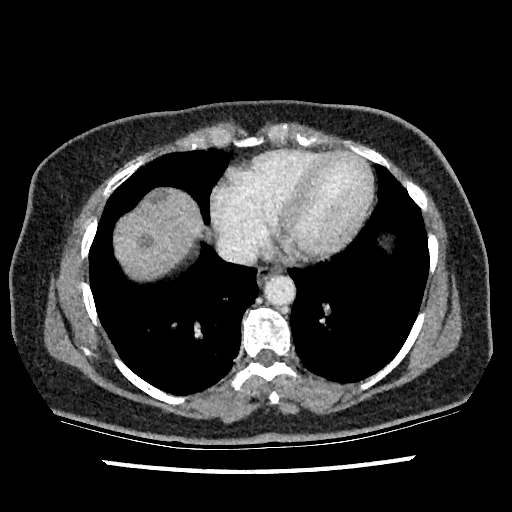
Liver. CT scan slice.
<segmentation>
  <hepatic_lesion>left=139, top=234, right=153, bottom=248; left=152, top=190, right=167, bottom=203</hepatic_lesion>
  <liver>left=115, top=190, right=201, bottom=275</liver>
</segmentation>